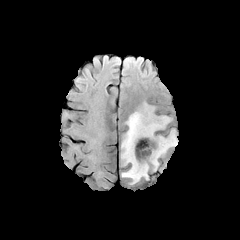
FLAIR magnetic resonance.
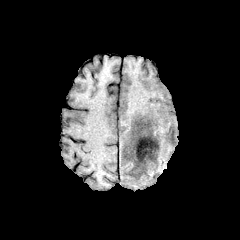
Same slice, T1-weighted MR image.
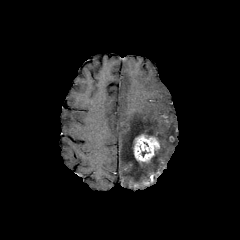
Post-contrast T1-weighted MR image of the same slice.
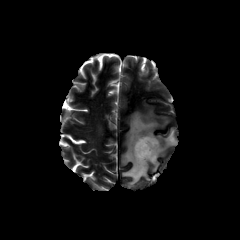
T2-weighted magnetic resonance.
Brain
Enhancing tumor at l=134, t=135, r=159, b=162.
Edema at l=122, t=112, r=168, b=184; l=149, t=129, r=177, b=170.